512x512. CT slice. Abdomen. 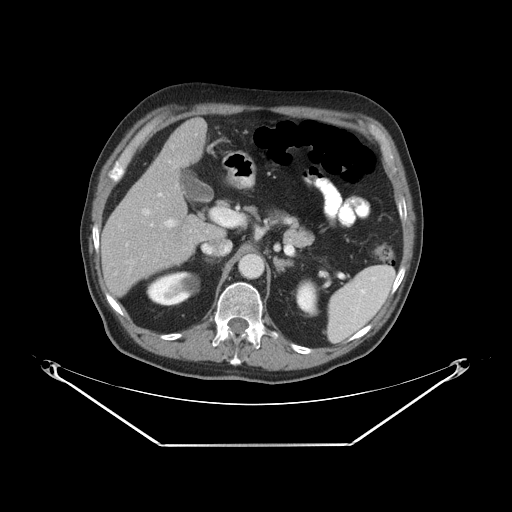

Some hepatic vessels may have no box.
<segmentation>
  <hepatic_vessel>160,218,177,226; 157,193,163,196; 195,134,196,135; 168,157,182,167; 151,223,155,225; 142,207,151,216; 127,259,134,263</hepatic_vessel>
</segmentation>